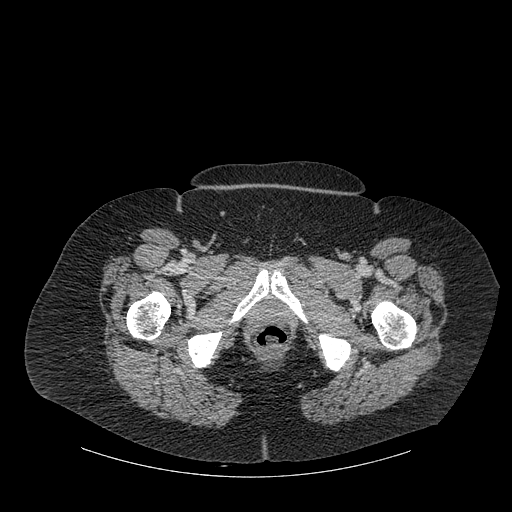
CT
Bone: (188,332,221,367), (371,301,416,349), (230,269,307,323), (319,334,350,370), (126,291,170,340).